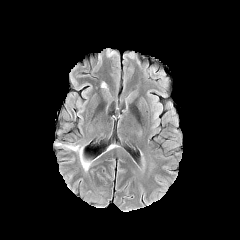
FLAIR magnetic resonance.
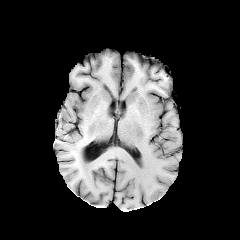
T1-weighted MRI of the same slice.
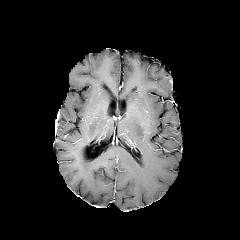
Post-contrast T1-weighted MR image of the same slice.
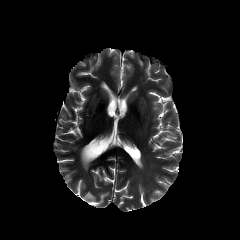
T2-weighted MR image.
Brain
2 edema regions appear at {"x1": 79, "y1": 148, "x2": 90, "y2": 170}, {"x1": 55, "y1": 143, "x2": 77, "y2": 150}.